Liver. 512x512. Computed tomography.

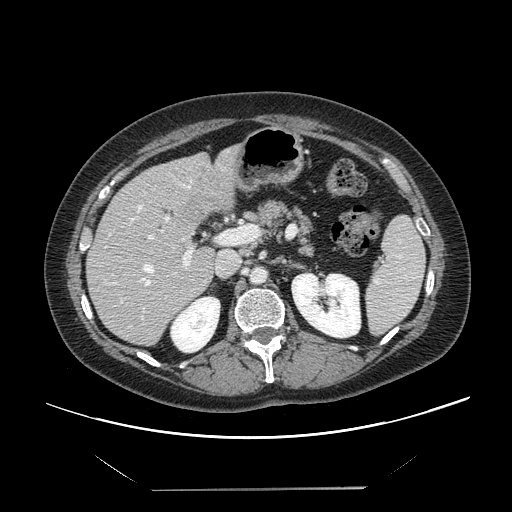

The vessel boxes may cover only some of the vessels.
{
  "liver_tumor": [
    "left=183, top=192, right=222, bottom=220"
  ],
  "hepatic_vessel": [
    "left=182, top=237, right=185, bottom=240",
    "left=161, top=230, right=163, bottom=231",
    "left=128, top=204, right=144, bottom=223",
    "left=142, top=307, right=144, bottom=311",
    "left=143, top=191, right=145, bottom=194",
    "left=111, top=274, right=113, bottom=276",
    "left=108, top=232, right=111, bottom=235",
    "left=216, top=250, right=239, bottom=273",
    "left=147, top=234, right=154, bottom=239",
    "left=121, top=299, right=122, bottom=302",
    "left=139, top=262, right=154, bottom=285",
    "left=107, top=281, right=118, bottom=284",
    "left=182, top=246, right=193, bottom=268",
    "left=164, top=216, right=169, bottom=222",
    "left=217, top=225, right=259, bottom=244"
  ]
}